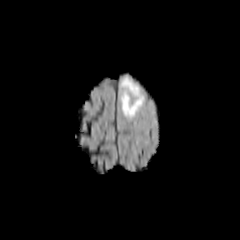
FLAIR MRI.
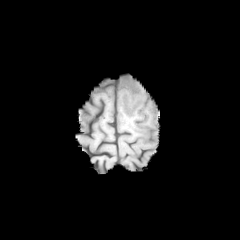
T1-weighted magnetic resonance of the same slice.
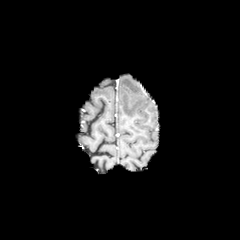
Post-contrast T1-weighted MR image.
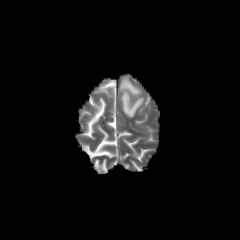
T2-weighted magnetic resonance.
Image size 240x240 | Head
The edema appears at box(121, 77, 143, 117).